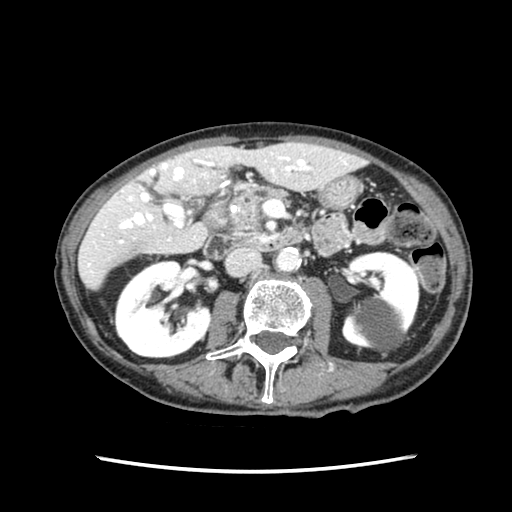

CT slice; 512x512 px

Pancreas: bounding box l=230, t=186, r=287, b=231.